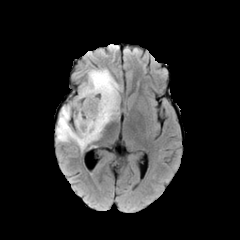
FLAIR MR.
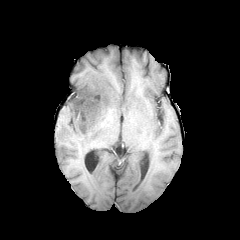
T1-weighted MR of the same slice.
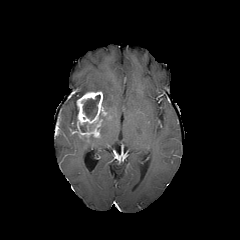
Same slice, post-contrast T1-weighted magnetic resonance.
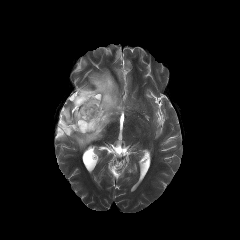
T2-weighted MR.
Head
edema:
  - <box>56,105,98,150</box>
  - <box>79,69,120,137</box>
enhancing_tumor:
  - <box>76,91,107,137</box>
non-enhancing_tumor_core:
  - <box>67,89,109,132</box>
  - <box>58,116,63,135</box>
  - <box>84,95,100,118</box>